FLAIR MR.
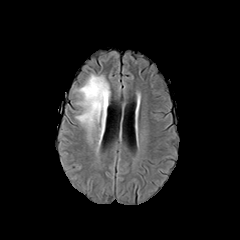
T1-weighted MR.
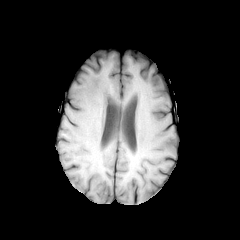
Post-contrast T1-weighted MR image.
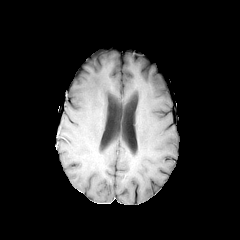
T2-weighted magnetic resonance.
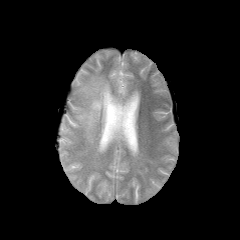
Head
edema:
  - x1=75, y1=73, x2=111, y2=151